Computed tomography | Image size 512x512 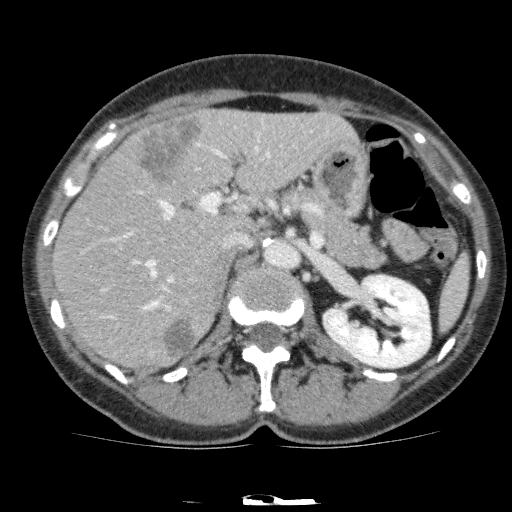
kidney:
  - <bbox>324, 275, 430, 367</bbox>
focal_liver_lesion:
  - <bbox>162, 313, 197, 361</bbox>
  - <bbox>132, 114, 201, 187</bbox>
liver:
  - <bbox>52, 109, 360, 370</bbox>